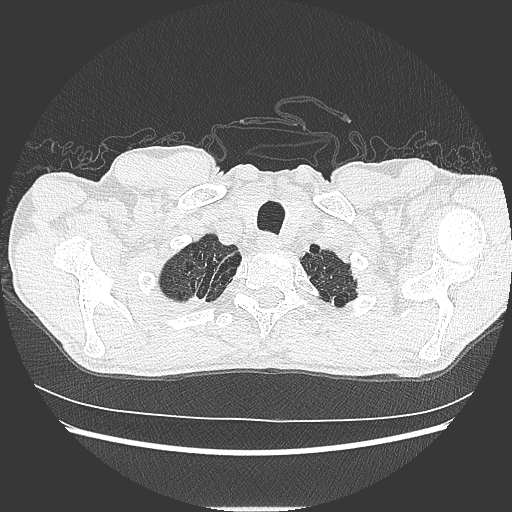
CT; 512x512 px
Lung tumor: bounding box box(181, 292, 209, 305).